Brain
FLAIR MR.
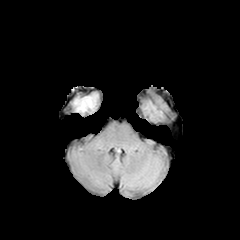
T1-weighted MR image.
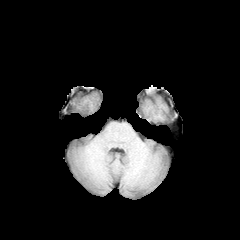
Post-contrast T1-weighted magnetic resonance.
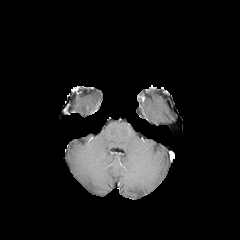
T2-weighted magnetic resonance.
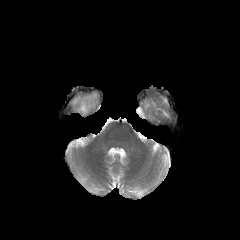
• edema: bbox=[73, 93, 98, 114]